Field of view 472x472 mm. Liver. CT slice.
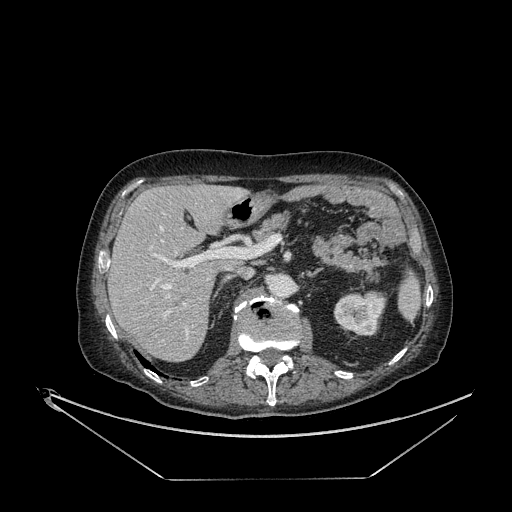 kidney: (left=334, top=291, right=385, bottom=334) | liver: (left=108, top=184, right=248, bottom=361)